FLAIR magnetic resonance.
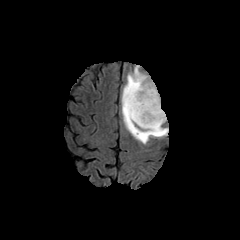
T1-weighted MR.
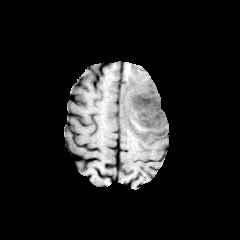
Post-contrast T1-weighted magnetic resonance.
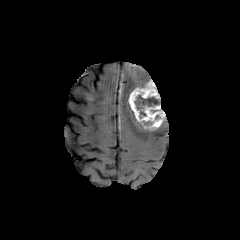
T2-weighted MR.
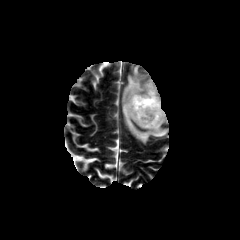
Brain.
The edema appears at left=120, top=65, right=168, bottom=145. The non-enhancing tumor core is at left=135, top=95, right=160, bottom=109. The enhancing tumor is located at left=128, top=79, right=166, bottom=130.